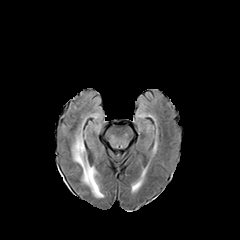
FLAIR MR image.
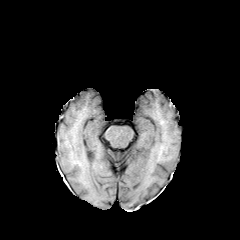
Same slice, T1-weighted MR.
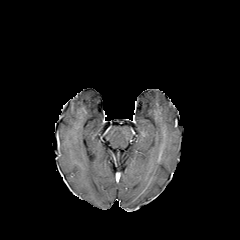
Post-contrast T1-weighted MRI.
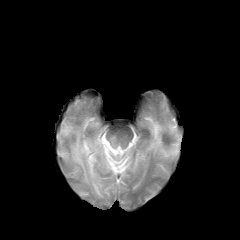
T2-weighted MR of the same slice.
edema: region(73, 133, 103, 197)